240x240 px. Brain.
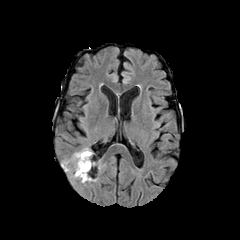
FLAIR MR.
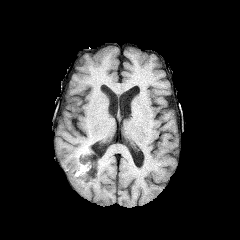
T1-weighted magnetic resonance.
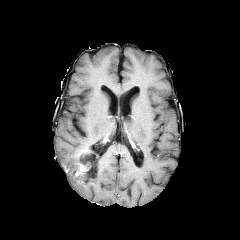
Post-contrast T1-weighted MRI of the same slice.
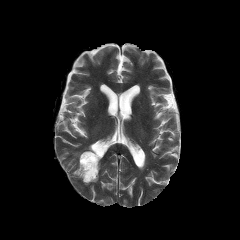
T2-weighted MR of the same slice.
Enhancing tumor: bounding box box(75, 163, 88, 175).
Non-enhancing tumor core: bounding box box(77, 148, 97, 181).
Edema: bounding box box(62, 151, 96, 184).